FLAIR magnetic resonance.
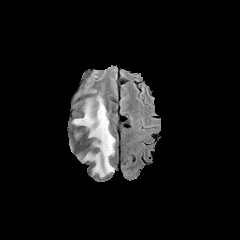
T1-weighted MR image.
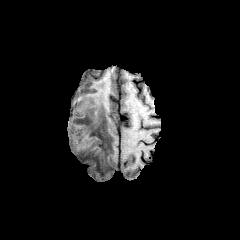
Post-contrast T1-weighted MRI.
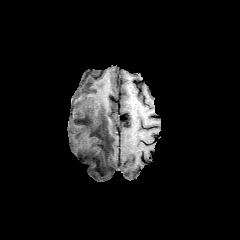
T2-weighted MR image.
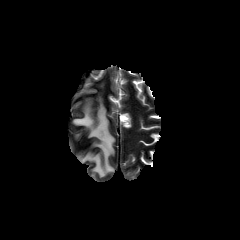
Brain, 240x240
Edema: bbox(73, 96, 115, 177).